512x512. CT slice.

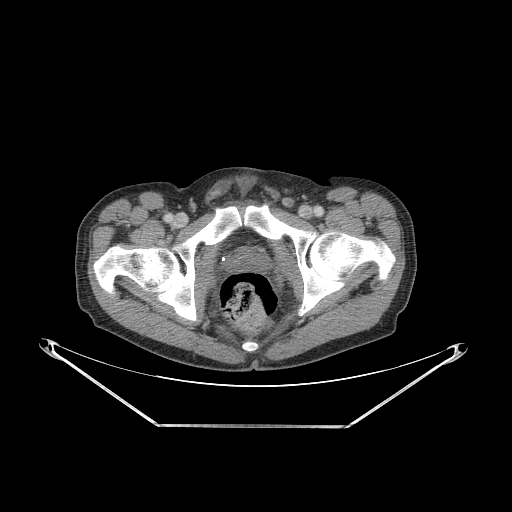 3 bone regions are bounded by {"x1": 94, "y1": 207, "x2": 241, "y2": 320}, {"x1": 243, "y1": 343, "x2": 255, "y2": 350}, {"x1": 244, "y1": 206, "x2": 395, "y2": 313}.